Slice index 336. Computed tomography. 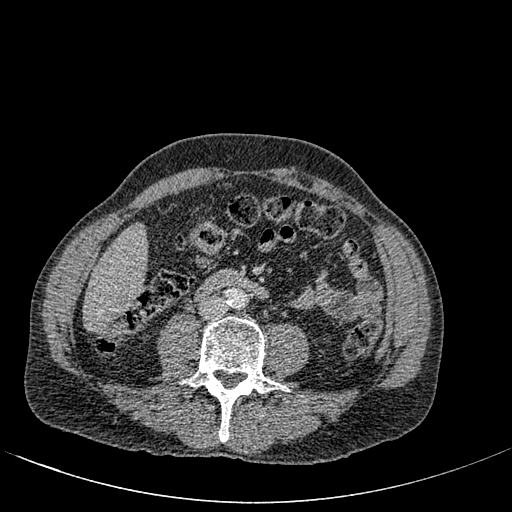

The liver is at (85, 227, 145, 327).